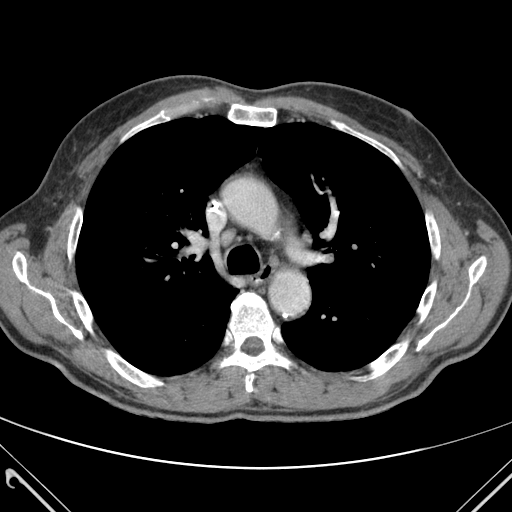
Chest | CT slice
Lung: bounding box [76,116,430,375].
Bone: bounding box [68,209,82,258], [332,121,398,162], [221,292,289,391], [228,103,277,126], [469,257,486,286], [418,283,436,321], [426,215,440,257], [417,298,466,350], [124,111,169,138], [73,292,91,331], [371,342,407,378], [107,351,162,387], [13,252,82,338].